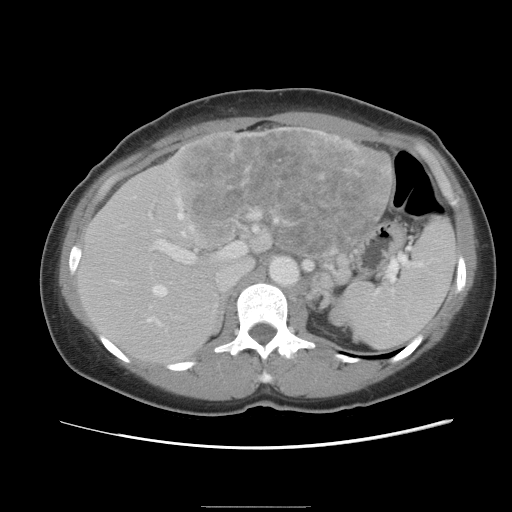

Abdomen; Computed tomography
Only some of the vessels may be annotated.
The liver tumor is at bbox(175, 129, 391, 254). 11 hepatic vessel regions appear at bbox(152, 285, 165, 295); bbox(156, 321, 160, 324); bbox(156, 239, 194, 262); bbox(147, 317, 152, 320); bbox(181, 231, 184, 234); bbox(211, 238, 253, 291); bbox(148, 213, 150, 214); bbox(178, 213, 179, 217); bbox(150, 247, 152, 248); bbox(176, 198, 177, 202); bbox(253, 225, 256, 229).